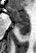 Hippocampus | MRI slice | 36x53 px
<segmentation>
  <posterior_hippocampus><box>15,24,29,36</box></posterior_hippocampus>
  <anterior_hippocampus><box>8,7,29,23</box></anterior_hippocampus>
</segmentation>